Brain
FLAIR magnetic resonance.
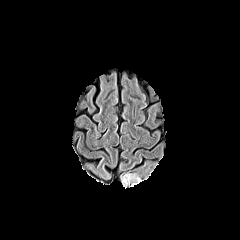
T1-weighted MR.
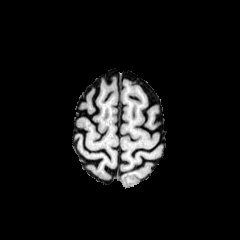
Post-contrast T1-weighted MRI.
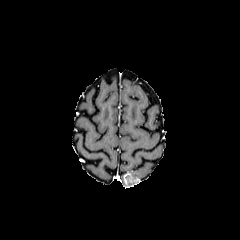
T2-weighted MR image.
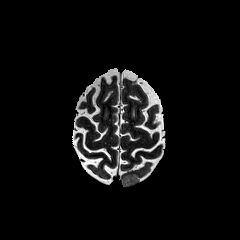
The enhancing tumor is located at <bbox>123, 172, 140, 185</bbox>.